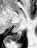 Medial temporal lobe | MRI

Posterior hippocampus: bounding box left=8, top=30, right=22, bottom=41.